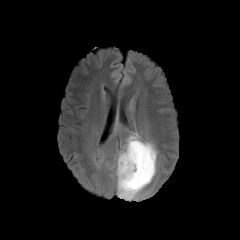
FLAIR magnetic resonance.
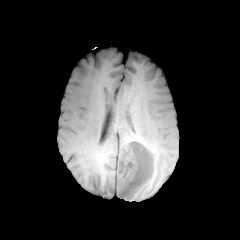
T1-weighted MR.
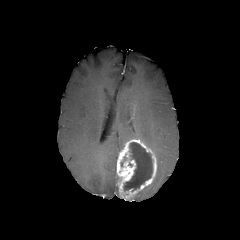
Post-contrast T1-weighted magnetic resonance of the same slice.
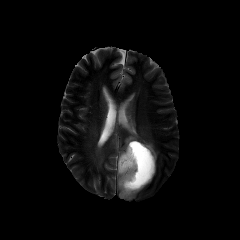
T2-weighted MRI of the same slice.
Head.
Annotated regions:
* enhancing tumor: region(116, 139, 156, 199)
* non-enhancing tumor core: region(124, 142, 152, 190)
* edema: region(120, 127, 158, 162)